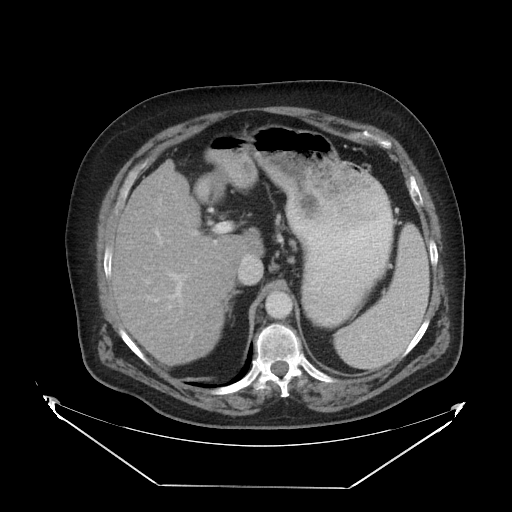
CT slice

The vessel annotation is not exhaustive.
2 hepatic vessel regions are located at 169,274,183,305; 216,223,229,231.